Slice 110/188; CT scan slice

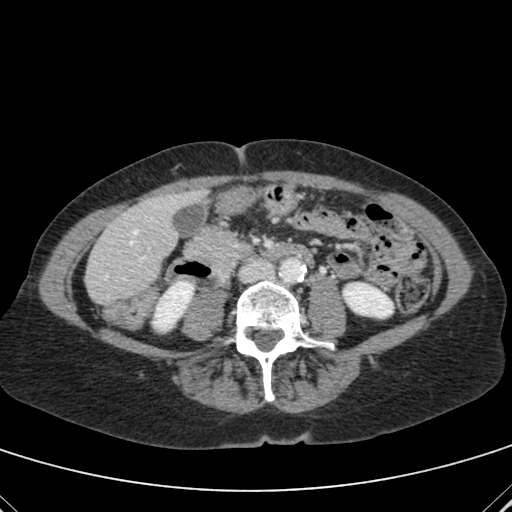
Segmented structures:
* kidney: bbox(153, 282, 193, 330); bbox(343, 283, 392, 317)
* liver: bbox(85, 190, 200, 304)